Abdomen; CT image

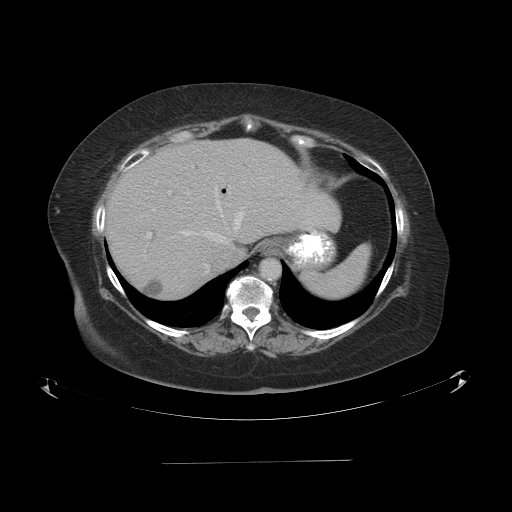

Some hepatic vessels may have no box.
The liver tumor is at l=143, t=277, r=162, b=296. 10 hepatic vessel regions are bounded by l=202, t=175, r=223, b=193; l=216, t=199, r=220, b=209; l=147, t=233, r=150, b=237; l=181, t=230, r=228, b=243; l=233, t=212, r=243, b=231; l=226, t=228, r=228, b=229; l=206, t=177, r=208, b=180; l=186, t=192, r=189, b=194; l=202, t=169, r=213, b=171; l=190, t=194, r=206, b=201.